240x240 px, Slice 80 of 155, Head
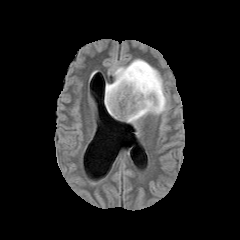
FLAIR MR image.
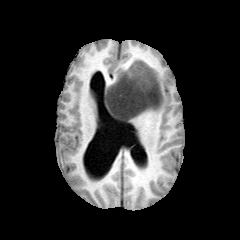
T1-weighted MR.
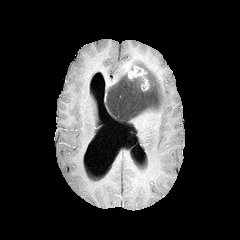
Post-contrast T1-weighted MRI.
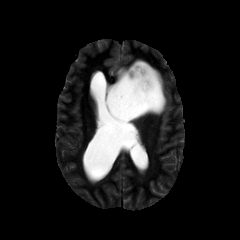
T2-weighted MRI.
Segmented structures:
• enhancing tumor: x1=121 y1=63 x2=150 y2=91
• edema: x1=105 y1=57 x2=168 y2=124
• non-enhancing tumor core: x1=106 y1=63 x2=162 y2=122